Slice 53 of 155
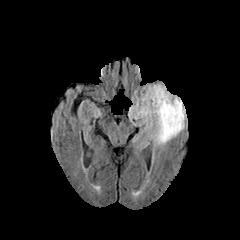
FLAIR MR.
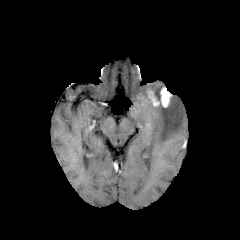
T1-weighted MRI.
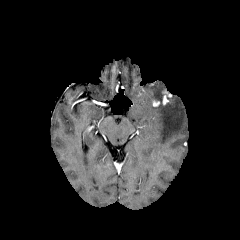
Post-contrast T1-weighted MR image.
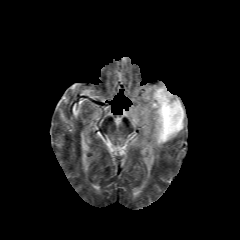
T2-weighted MR.
Enhancing tumor — 163:89:172:104, 150:98:159:107.
Edema — 128:84:187:146.